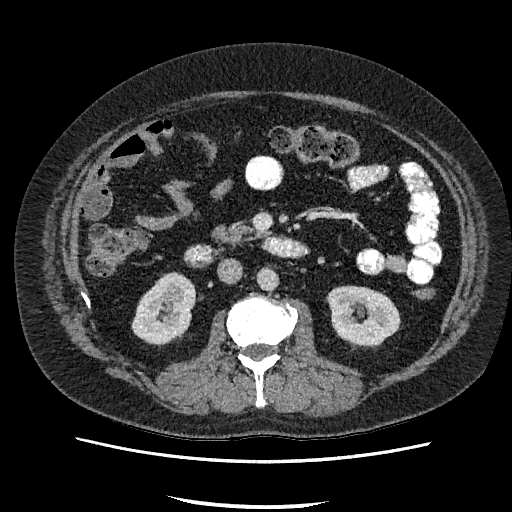 CT image; Abdomen

Kidney — <box>133,275,194,343</box>, <box>329,287,398,344</box>.